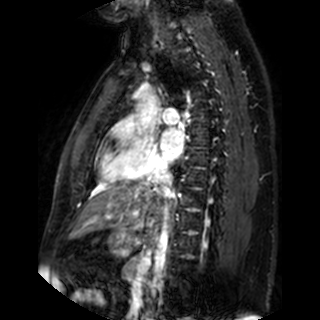

Heart, MRI
- left atrium: x1=160 y1=129 x2=183 y2=161